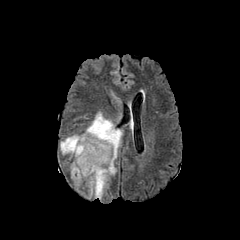
FLAIR MRI.
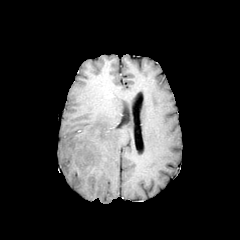
T1-weighted MR image.
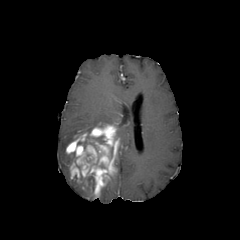
Same slice, post-contrast T1-weighted magnetic resonance.
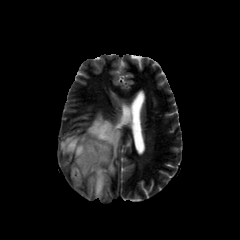
T2-weighted magnetic resonance of the same slice.
Image size 240x240
<segmentation>
  <edema>[87, 176, 94, 199], [73, 178, 81, 187], [116, 128, 123, 144], [99, 183, 108, 202], [60, 134, 81, 155], [128, 117, 133, 139], [85, 111, 113, 132]</edema>
  <non-enhancing_tumor_core>[77, 132, 105, 151], [70, 151, 80, 170]</non-enhancing_tumor_core>
  <enhancing_tumor>[66, 124, 119, 198]</enhancing_tumor>
</segmentation>